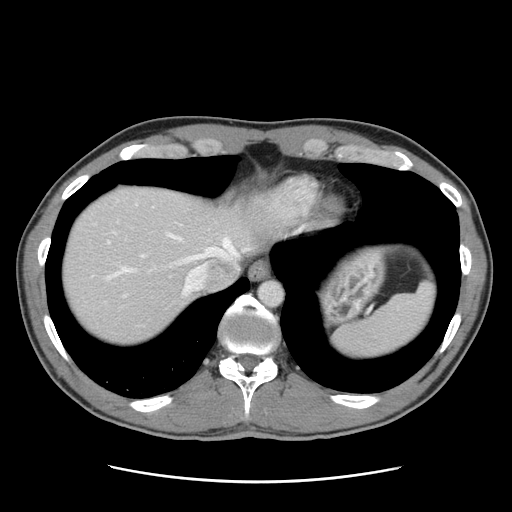
CT. Liver. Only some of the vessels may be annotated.
7 hepatic vessel regions appear at (243, 248, 248, 250), (187, 238, 237, 260), (168, 234, 181, 239), (105, 266, 131, 279), (140, 254, 145, 256), (183, 265, 205, 293), (107, 241, 108, 242).